FLAIR MR image.
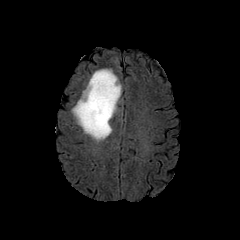
T1-weighted MR.
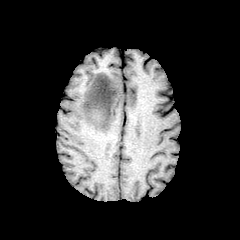
Post-contrast T1-weighted magnetic resonance.
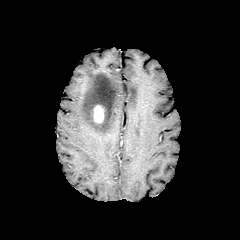
T2-weighted MR image.
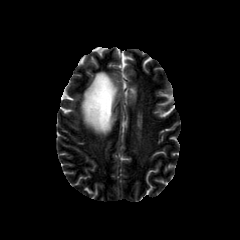
Brain
Edema: bounding box 70:68:121:140.
Enhancing tumor: bounding box 93:105:104:122.